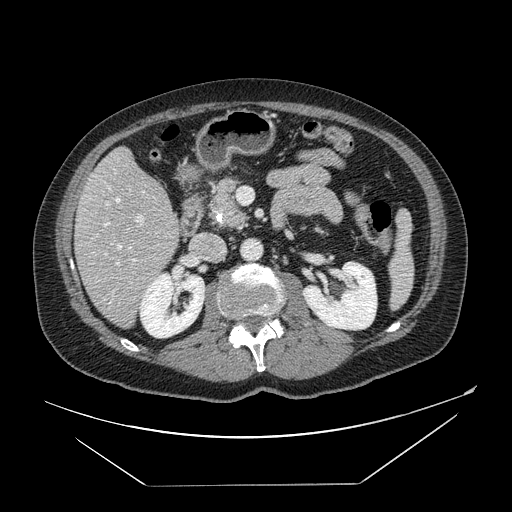 512x512 px, CT

{
  "pancreas": [
    "(left=210, top=179, right=247, bottom=227)"
  ],
  "pancreatic_tumor": [
    "(left=220, top=200, right=238, bottom=217)"
  ]
}